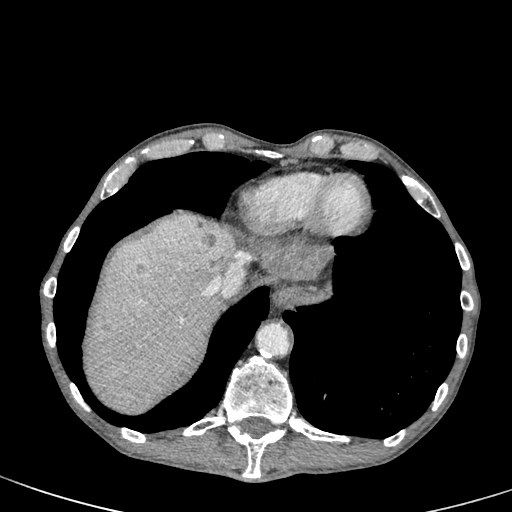 Computed tomography. <segmentation>
  <liver><bbox>318, 245, 332, 258</bbox>, <bbox>258, 260, 308, 280</bbox>, <bbox>83, 216, 229, 414</bbox></liver>
  <hepatic_lesion><bbox>197, 223, 234, 260</bbox>, <bbox>257, 245, 329, 279</bbox></hepatic_lesion>
</segmentation>